Liver | Slice 374 of 696 | CT slice

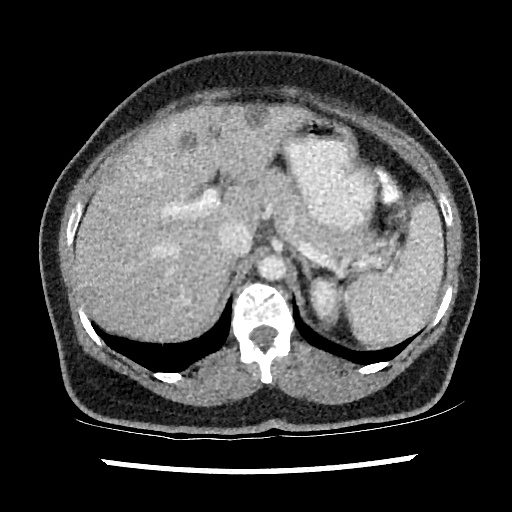 * kidney: x1=314 y1=281 x2=335 y2=314
* liver: x1=74 y1=103 x2=303 y2=339
* liver lesion: x1=106 y1=171 x2=114 y2=182, x1=249 y1=179 x2=257 y2=188, x1=181 y1=132 x2=197 y2=149, x1=244 y1=106 x2=268 y2=127, x1=78 y1=288 x2=97 y2=312, x1=219 y1=107 x2=229 y2=121